Slice index 420; CT
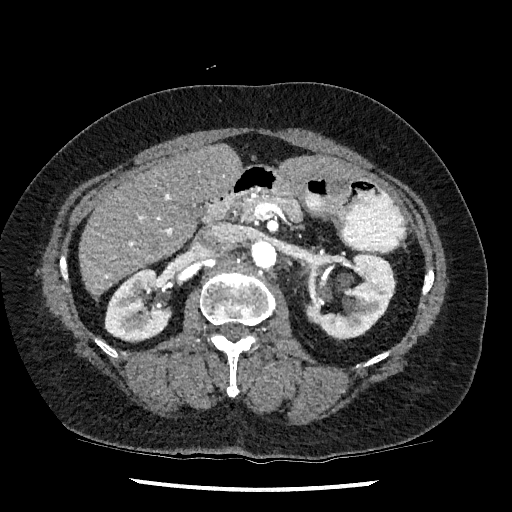

kidney:
  - x1=307, y1=254, x2=394, y2=338
  - x1=320, y1=267, x2=330, y2=286
  - x1=105, y1=262, x2=185, y2=340
liver:
  - x1=79, y1=146, x2=241, y2=296
  - x1=282, y1=158, x2=364, y2=181